CT. Image size 512x512.

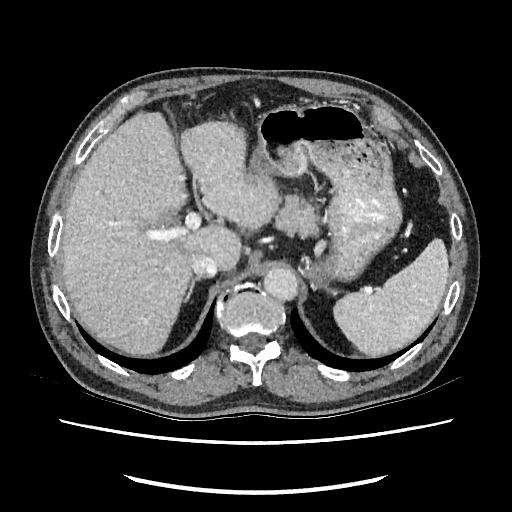
Findings:
- hepatic lesion: [161, 210, 171, 218]
- liver: [181, 121, 277, 227], [62, 114, 239, 353]